FLAIR MRI.
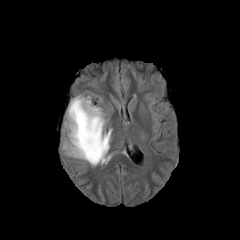
T1-weighted MR image.
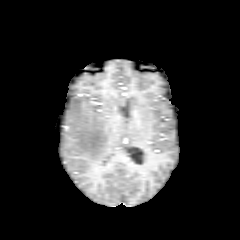
Post-contrast T1-weighted MR.
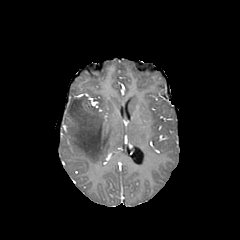
T2-weighted MRI.
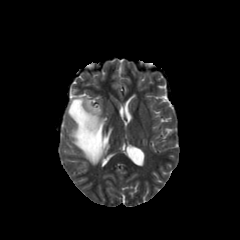
Head
Edema: box(67, 97, 111, 165).